CT slice, Image size 512x512, Slice 137/217 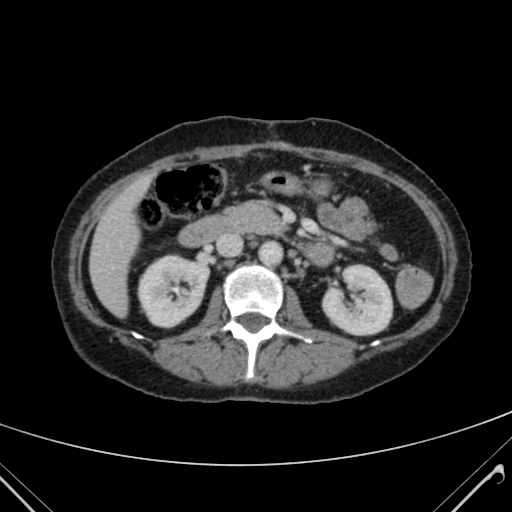
- kidney: <box>139,256,208,325</box>, <box>323,266,391,334</box>
- liver: <box>90,180,144,310</box>